Computed tomography; Slice 82/105

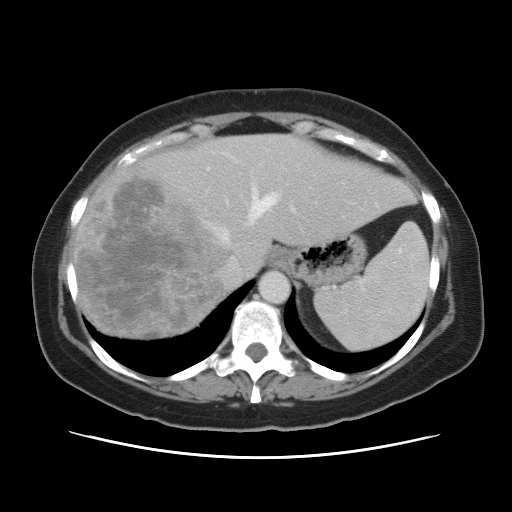 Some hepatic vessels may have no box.
Findings:
- liver tumor: 77, 176, 224, 334
- hepatic vessel: 252, 187, 277, 216; 226, 199, 227, 201; 221, 256, 252, 287; 224, 152, 227, 154; 291, 206, 293, 210; 207, 167, 209, 168; 234, 160, 236, 162; 216, 227, 246, 252; 243, 237, 247, 238